Pelvis. Computed tomography. 512x512. 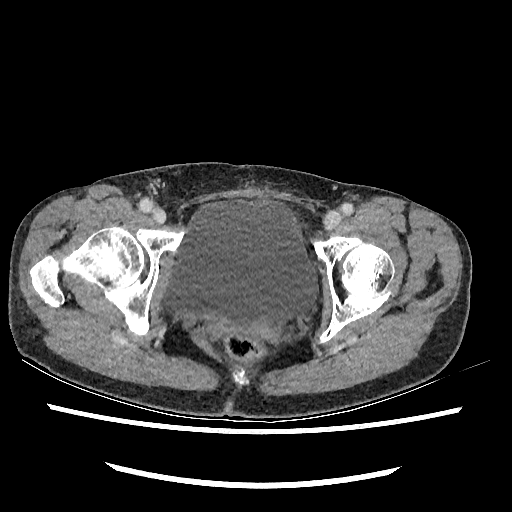
The urinary bladder is at [162, 196, 317, 330].